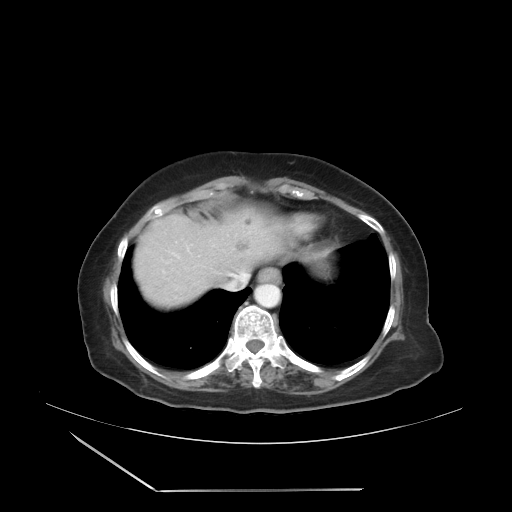
512x512. CT.

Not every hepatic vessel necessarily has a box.
Hepatic vessel: [163, 271, 165, 273], [186, 244, 191, 252], [223, 273, 246, 290], [166, 260, 171, 262], [172, 252, 179, 257].